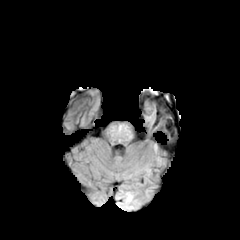
FLAIR MRI.
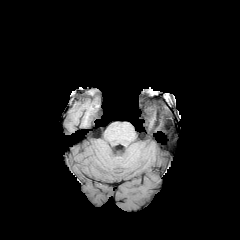
T1-weighted MR image.
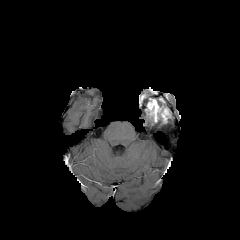
Post-contrast T1-weighted MR.
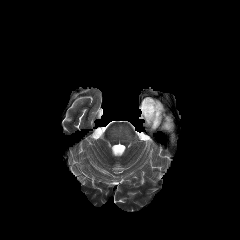
Same slice, T2-weighted MR.
The enhancing tumor is located at box(145, 101, 159, 119). The non-enhancing tumor core lies within box(157, 110, 169, 119).